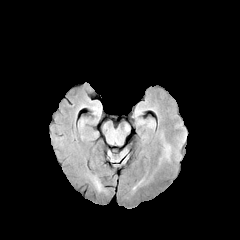
FLAIR MR.
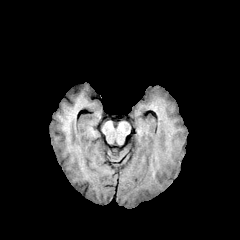
T1-weighted magnetic resonance of the same slice.
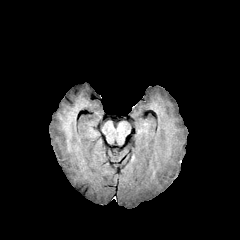
Same slice, post-contrast T1-weighted MR.
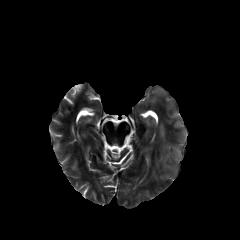
Same slice, T2-weighted MR.
<segmentation>
  <edema>[147,120,155,128], [164,145,170,157]</edema>
</segmentation>